CT slice. Abdomen.

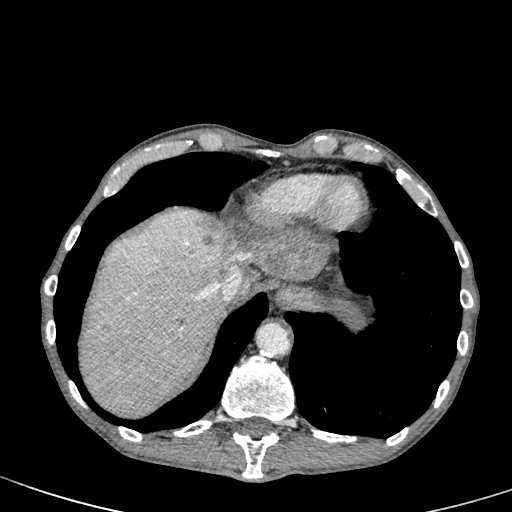

Liver = 272:274:305:280, 240:268:261:294, 80:210:248:417.
Liver lesion = 198:212:331:279.